FLAIR magnetic resonance.
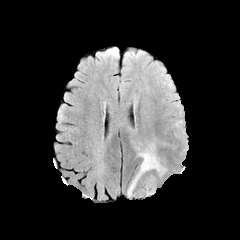
T1-weighted MR.
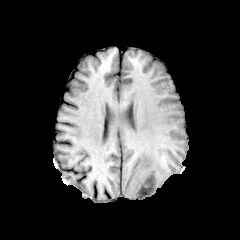
Post-contrast T1-weighted MR image.
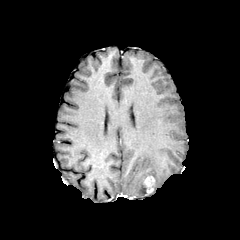
T2-weighted MRI.
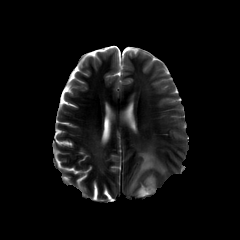
Image size 240x240; Brain
<segmentation>
  <enhancing_tumor>bbox(144, 176, 155, 196)</enhancing_tumor>
  <edema>bbox(127, 149, 165, 196)</edema>
</segmentation>